Liver, CT scan slice, Slice index 155

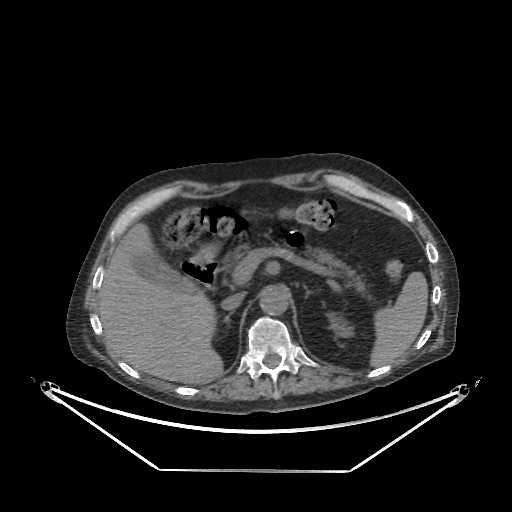 liver:
  - (x1=95, y1=224, x2=222, y2=383)
kidney:
  - (x1=327, y1=313, x2=353, y2=337)